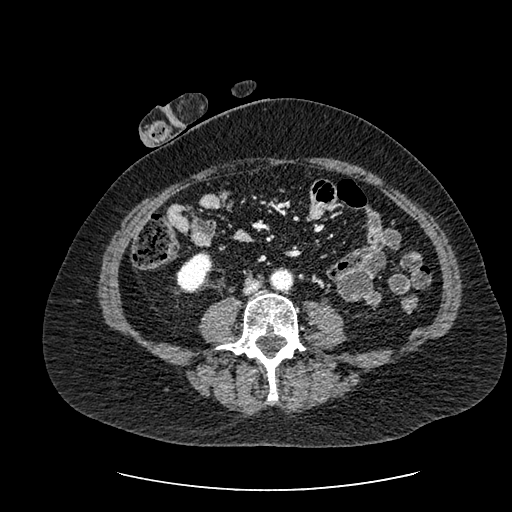

512x512; Computed tomography
kidney: bbox(177, 254, 210, 291)